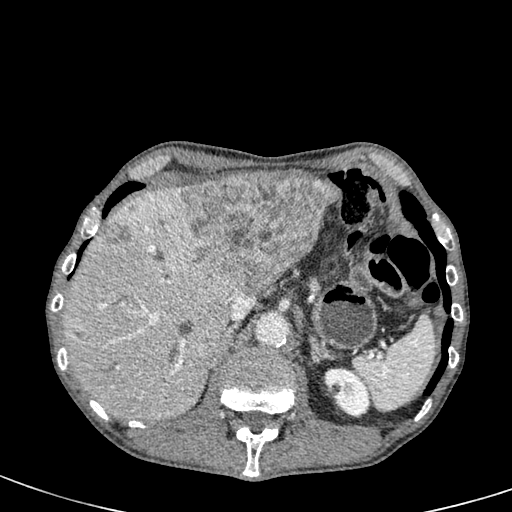
Abdomen, CT scan slice

Kidney: bounding box (x1=324, y1=367, x2=372, y2=419).
Liver: bounding box (x1=63, y1=186, x2=242, y2=421), (x1=284, y1=172, x2=319, y2=179), (x1=259, y1=280, x2=274, y2=296).
Hepatic lesion: bounding box (x1=101, y1=223, x2=132, y2=242), (x1=184, y1=174, x2=335, y2=293).